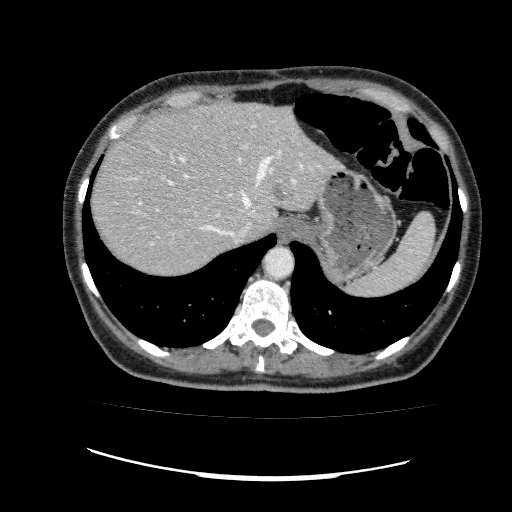 CT
focal_liver_lesion:
  - bbox(272, 183, 287, 201)
liver:
  - bbox(91, 100, 345, 277)